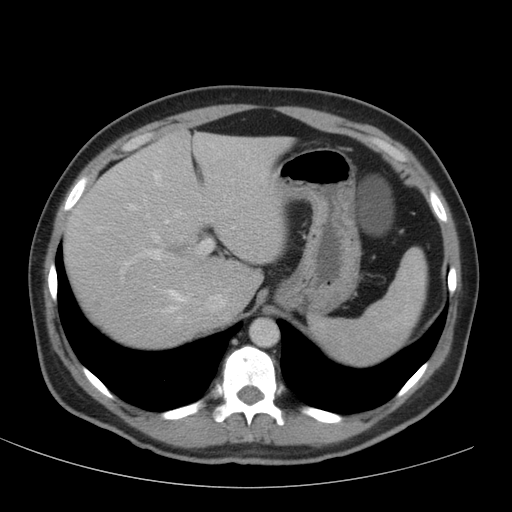 CT image

Liver: l=65, t=128, r=289, b=344.
Hepatic lesion: l=94, t=298, r=103, b=309.